CT scan slice. Image size 512x512.

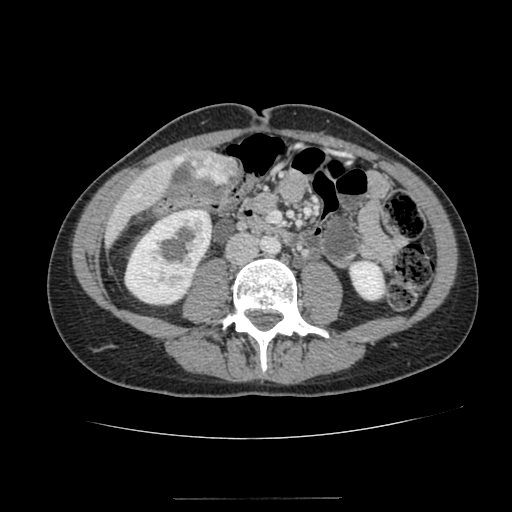
The liver is located at left=104, top=149, right=235, bottom=246. The liver lesion is at left=200, top=151, right=230, bottom=174. 2 kidney regions appear at left=350, top=262, right=383, bottom=299; left=126, top=210, right=210, bottom=303.